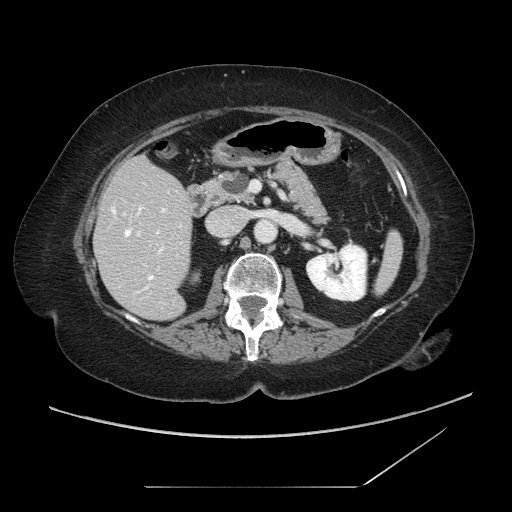
512x512 px | CT scan slice
pancreatic tumor: 221 173 249 195 | pancreas: 213 170 255 205, 266 158 331 227